Image size 240x240
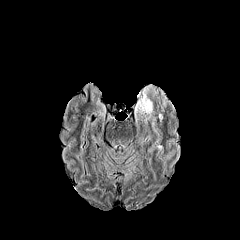
FLAIR MR.
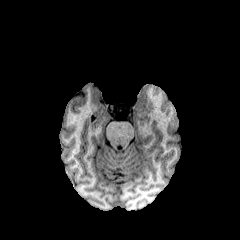
Same slice, T1-weighted magnetic resonance.
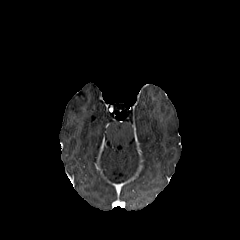
Post-contrast T1-weighted MRI of the same slice.
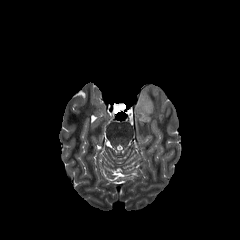
T2-weighted MRI.
Edema at rect(134, 85, 153, 134).